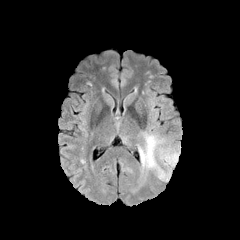
FLAIR MRI.
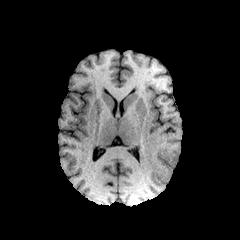
T1-weighted MR of the same slice.
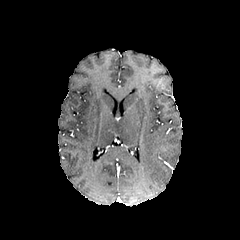
Post-contrast T1-weighted magnetic resonance.
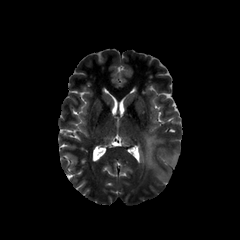
T2-weighted MRI.
Brain
- edema: [137,134,156,171], [165,153,178,166], [158,168,171,182]